Slice index 82
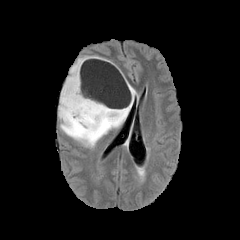
FLAIR MR image.
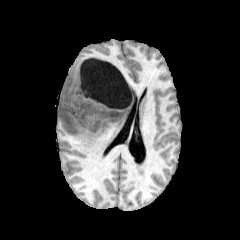
T1-weighted magnetic resonance.
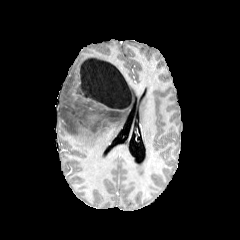
Post-contrast T1-weighted MRI of the same slice.
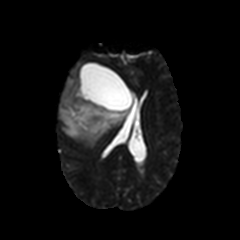
T2-weighted MR.
non-enhancing tumor core: 61 104 92 133, 78 76 127 120 | edema: 57 56 138 147